Computed tomography, Abdomen
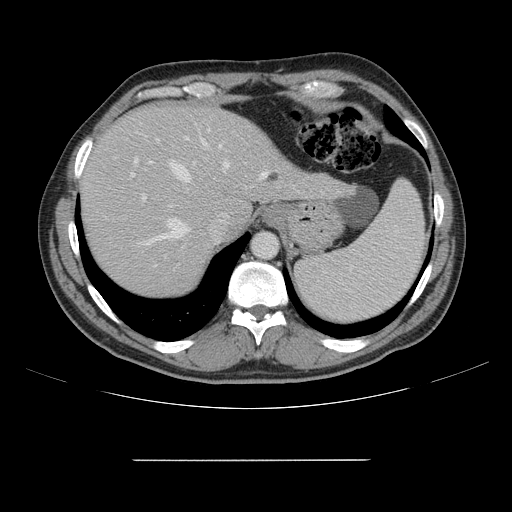 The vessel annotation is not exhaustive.
The liver tumor is located at 269, 174, 278, 181. 11 hepatic vessel regions appear at 134, 157, 138, 163; 141, 218, 187, 244; 193, 162, 195, 164; 200, 137, 207, 148; 260, 172, 267, 177; 164, 256, 165, 257; 219, 143, 221, 147; 185, 137, 188, 139; 222, 161, 228, 170; 142, 194, 145, 200; 131, 173, 133, 175.